CT slice; Image size 512x512; Lower abdomen 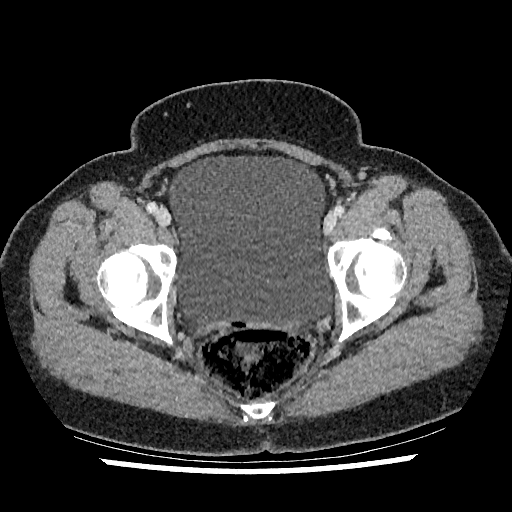
<segmentation>
  <urinary_bladder>box=[169, 155, 333, 333]</urinary_bladder>
</segmentation>